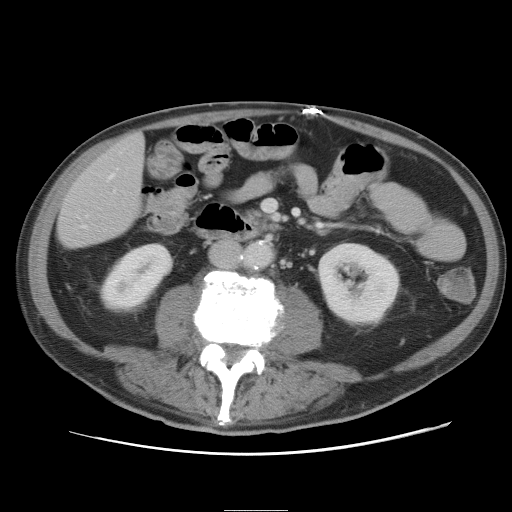 512x512 | CT slice | Abdomen

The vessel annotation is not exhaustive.
3 hepatic vessel regions are located at box=[83, 226, 85, 228]; box=[109, 175, 113, 179]; box=[136, 134, 140, 138].